FLAIR MR.
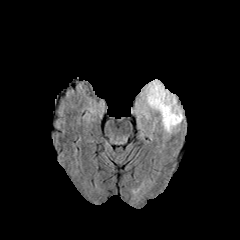
T1-weighted magnetic resonance.
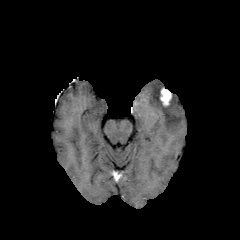
Post-contrast T1-weighted magnetic resonance.
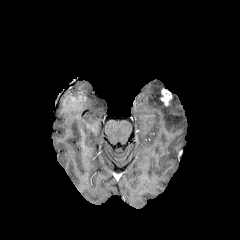
T2-weighted MRI.
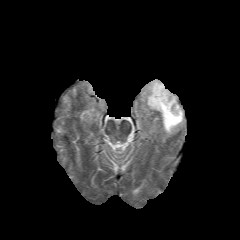
Brain
Segmented structures:
- enhancing tumor: region(160, 88, 172, 105)
- edema: region(136, 79, 185, 136)